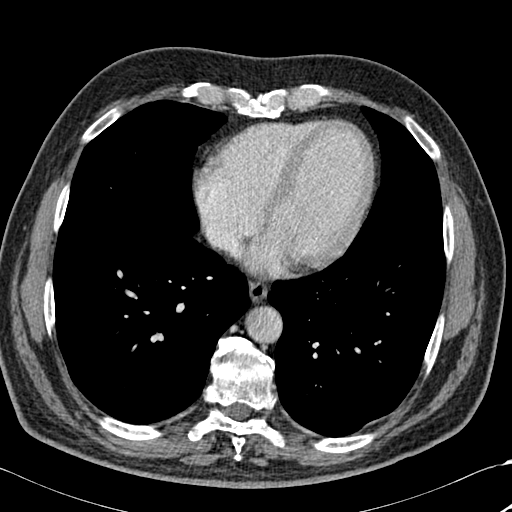 CT scan slice
<segmentation>
  <bone>44 281 54 331, 425 318 443 369, 179 83 209 91, 100 418 160 440, 227 85 326 117, 443 208 453 258, 180 93 198 96, 54 187 68 229, 406 117 438 158, 83 109 119 140, 188 337 283 458, 315 435 372 452</bone>
  <lung>52 100 250 424, 267 106 445 437</lung>
</segmentation>